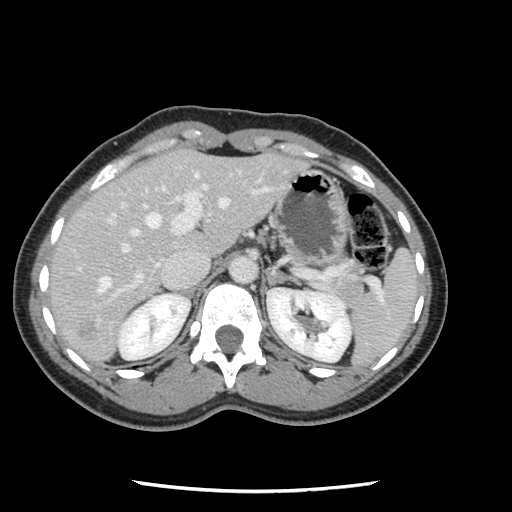

CT slice, Abdomen

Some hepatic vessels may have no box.
<segmentation>
  <liver_tumor><bbox>75, 323, 95, 338</bbox></liver_tumor>
  <hepatic_vessel><bbox>172, 191, 200, 233</bbox>, <bbox>162, 187, 164, 190</bbox>, <bbox>98, 276, 110, 292</bbox>, <bbox>130, 229, 137, 233</bbox>, <bbox>121, 243, 128, 250</bbox>, <bbox>194, 172, 197, 176</bbox>, <bbox>116, 291, 118, 292</bbox>, <bbox>128, 273, 141, 286</bbox>, <bbox>121, 202, 124, 205</bbox>, <bbox>201, 185, 205, 188</bbox>, <bbox>218, 198, 227, 206</bbox>, <bbox>143, 204, 145, 206</bbox>, <bbox>252, 187, 268, 193</bbox>, <bbox>145, 212, 160, 227</bbox>, <bbox>107, 213, 114, 220</bbox></hepatic_vessel>
</segmentation>